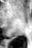

Image size 32x48. MRI. Medial temporal lobe.

The posterior hippocampus is located at 6:39:12:40.